CT image

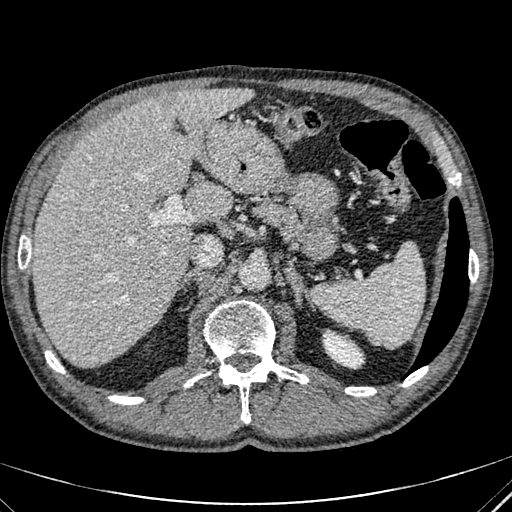 2 liver regions are located at l=184, t=182, r=232, b=220; l=34, t=88, r=253, b=365. The focal liver lesion is bounded by l=158, t=93, r=178, b=107. The kidney lies within l=324, t=333, r=362, b=366.